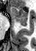 Image size 36x51; MRI
The posterior hippocampus appears at [x1=19, y1=23, x2=28, y2=26]. The anterior hippocampus lies within [x1=10, y1=6, x2=28, y2=22].